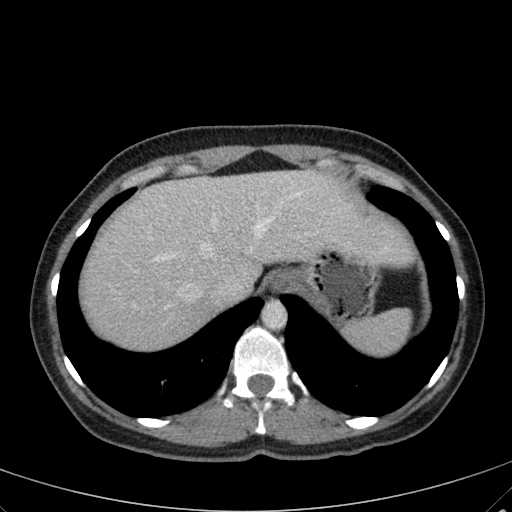
512x512 px | CT scan slice
Liver at 79:168:413:350.